512x512 px | CT image | Image width 451 mm
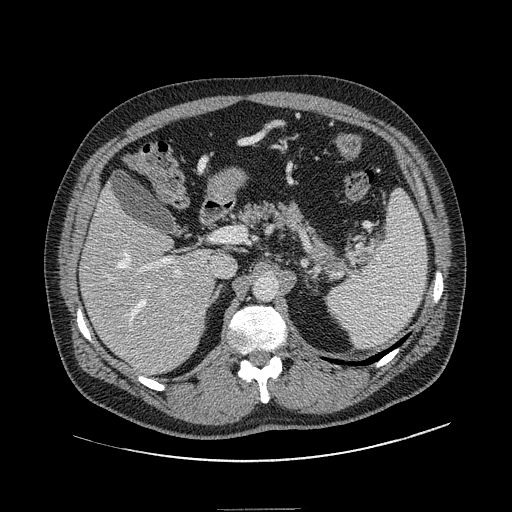

- pancreas: left=239, top=204, right=348, bottom=275
- pancreatic tumor: left=315, top=249, right=340, bottom=269